FLAIR MR.
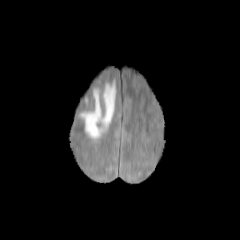
T1-weighted MRI.
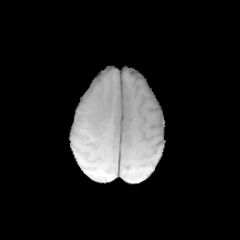
Post-contrast T1-weighted MRI.
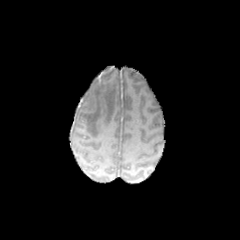
T2-weighted MR.
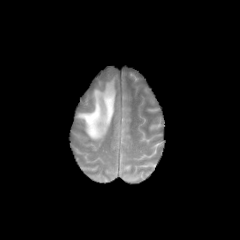
240x240 px. Brain.
The edema is bounded by l=77, t=80, r=115, b=141.